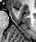

Magnetic resonance | 36x42
{"anterior_hippocampus": ["l=15, t=9, r=17, b=11"]}